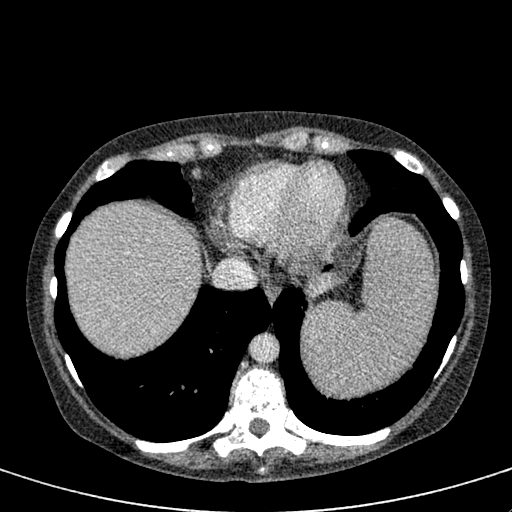
CT.

2 liver regions are bounded by x1=312 y1=266 x2=351 y2=298, x1=66 y1=206 x2=198 y2=354.